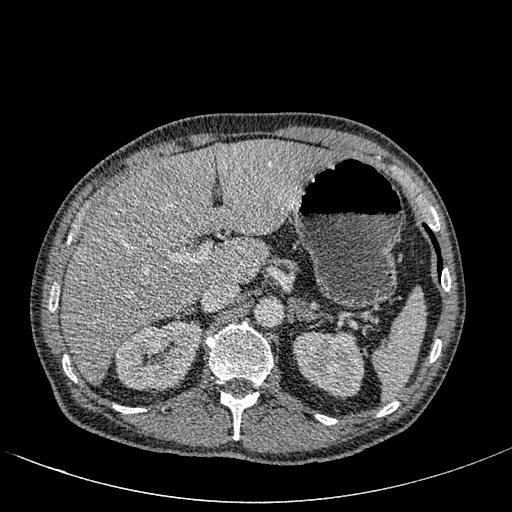

CT; 512x512 px

liver: x1=61 y1=138 x2=340 y2=384 | kidney: x1=293 y1=332 x2=363 y2=395, x1=115 y1=321 x2=201 y2=389 | hepatic lesion: x1=152 y1=164 x2=170 y2=181, x1=216 y1=144 x2=224 y2=151, x1=87 y1=244 x2=99 y2=261